240x240. Head.
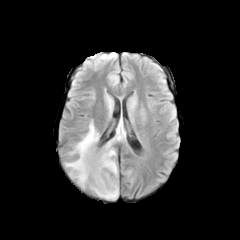
FLAIR magnetic resonance.
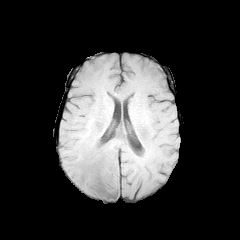
Same slice, T1-weighted magnetic resonance.
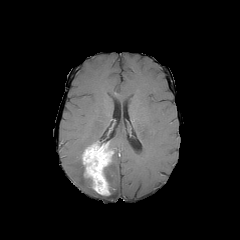
Post-contrast T1-weighted MR image of the same slice.
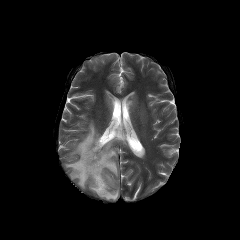
T2-weighted MR.
Annotated regions:
• enhancing tumor: (82, 144, 113, 195)
• edema: (110, 118, 125, 148), (95, 149, 118, 199), (65, 120, 100, 188)